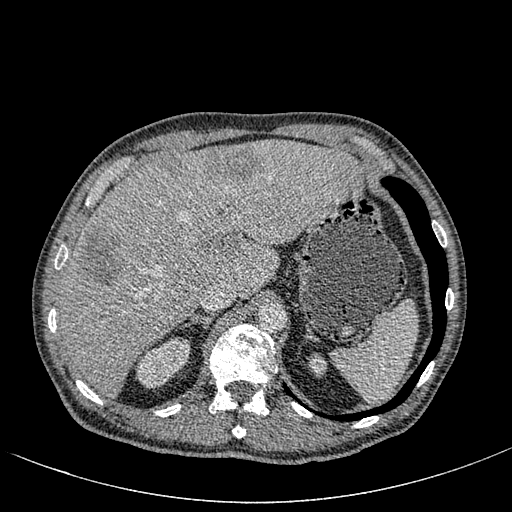

CT scan slice

Kidney: x1=136 y1=338 x2=189 y2=387, x1=309 y1=353 x2=326 y2=375.
Liver: x1=58 y1=140 x2=363 y2=397.
Hepatic lesion: x1=202 y1=147 x2=260 y2=181, x1=162 y1=157 x2=182 y2=173, x1=79 y1=227 x2=122 y2=285, x1=201 y1=230 x2=242 y2=254.